FLAIR MR.
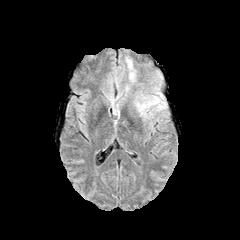
T1-weighted MRI.
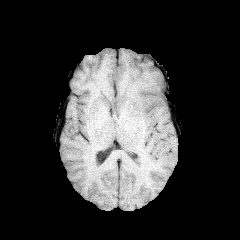
Post-contrast T1-weighted magnetic resonance.
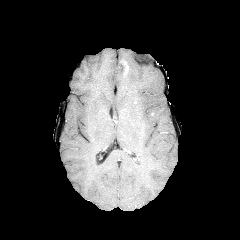
T2-weighted MRI.
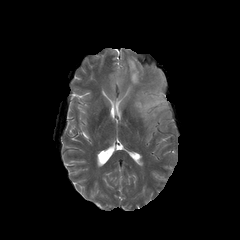
{
  "edema": [
    "left=128, top=61, right=137, bottom=83",
    "left=134, top=87, right=166, bottom=121"
  ]
}